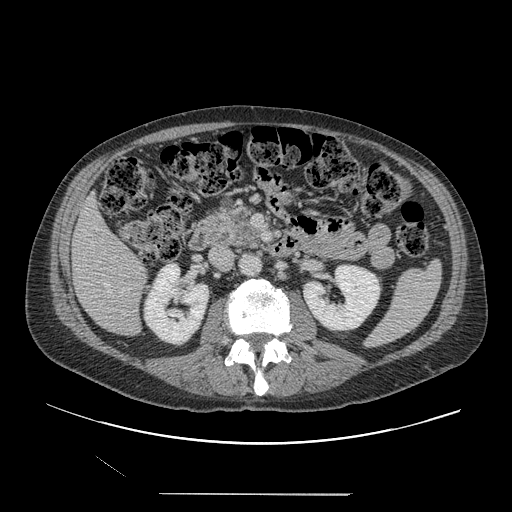

CT
The pancreas is bounded by (x1=209, y1=198, x2=262, y2=250).